FLAIR MR image.
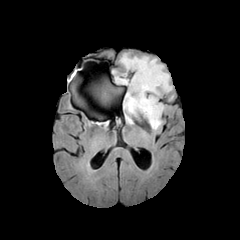
T1-weighted magnetic resonance.
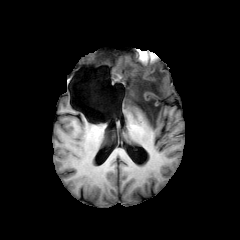
Post-contrast T1-weighted MR image.
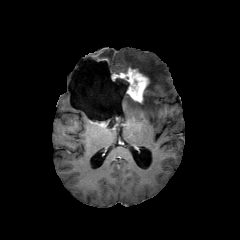
T2-weighted MR.
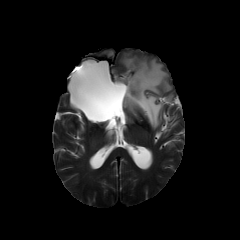
Image size 240x240
* non-enhancing tumor core: 100 86 113 101, 126 78 159 117, 118 80 129 87
* enhancing tumor: 114 68 148 103
* edema: 120 53 172 132